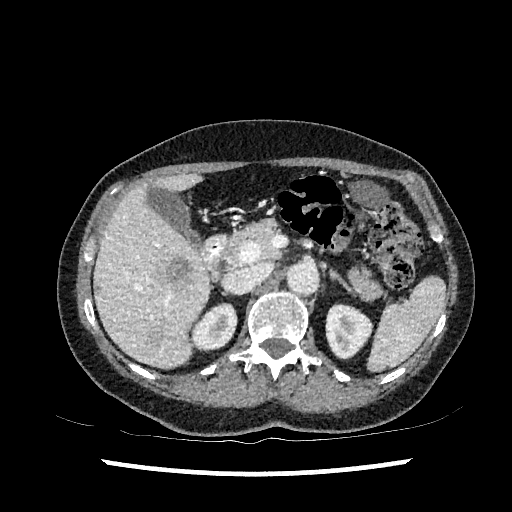 CT image. Abdomen.
{
  "kidney": [
    "193:305:236:348",
    "326:305:370:357"
  ],
  "focal_liver_lesion": [
    "163:257:192:288",
    "148:326:164:349"
  ],
  "liver": [
    "94:173:209:367"
  ]
}